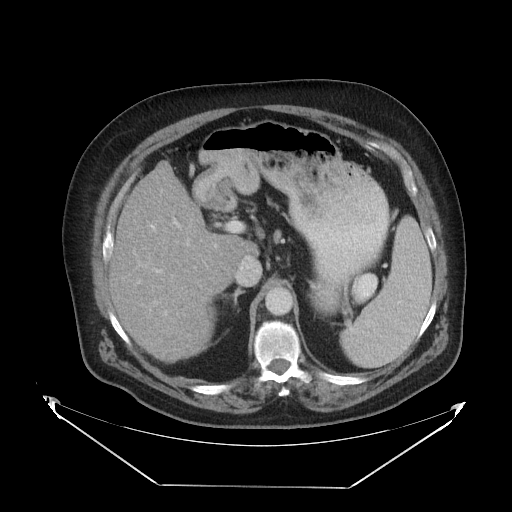

Computed tomography
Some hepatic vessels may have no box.
The hepatic vessel is at [228, 224, 229, 228].